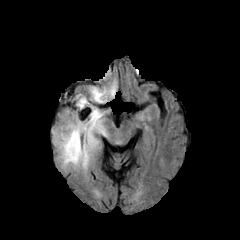
FLAIR MRI.
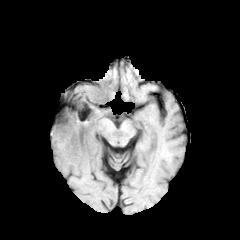
Same slice, T1-weighted MRI.
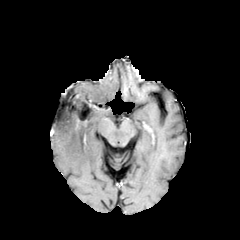
Post-contrast T1-weighted MR.
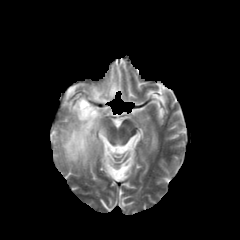
Same slice, T2-weighted magnetic resonance.
240x240
Edema: bounding box rect(52, 71, 117, 173).